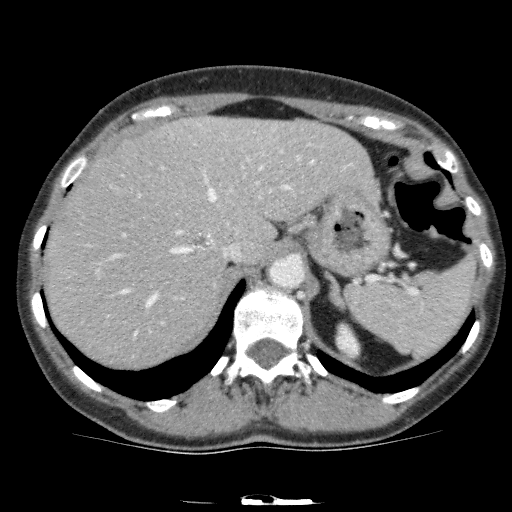 CT slice.

<segmentation>
  <liver>x1=47, y1=116, x2=378, y2=365</liver>
  <kidney>x1=337, y1=328, x2=357, y2=353</kidney>
  <focal_liver_lesion>x1=185, y1=229, x2=214, y2=251</focal_liver_lesion>
</segmentation>